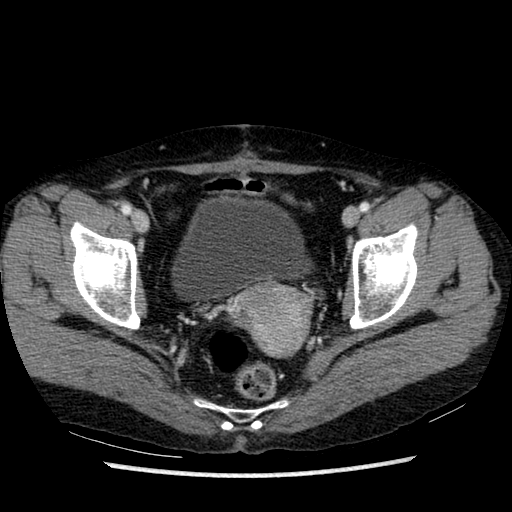 CT slice, 512x512 px
The urinary bladder is at bbox(170, 195, 315, 301).